MR, Medial temporal lobe 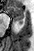

The posterior hippocampus lies within {"x1": 19, "y1": 20, "x2": 23, "y2": 23}. The anterior hippocampus appears at {"x1": 9, "y1": 5, "x2": 23, "y2": 19}.